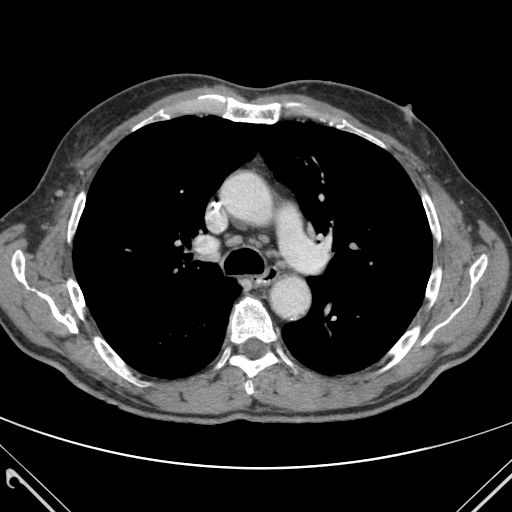

CT slice

The lung lies within box=[73, 116, 431, 378]. The top 15 bone regions (of 17) are bounded by box=[231, 297, 275, 342]; box=[12, 250, 29, 288]; box=[68, 193, 84, 239]; box=[422, 300, 466, 344]; box=[385, 327, 419, 368]; box=[320, 116, 351, 127]; box=[423, 195, 440, 240]; box=[218, 351, 277, 377]; box=[198, 95, 298, 123]; box=[94, 337, 133, 381]; box=[133, 110, 170, 129]; box=[67, 280, 84, 318]; box=[470, 255, 486, 286]; box=[37, 292, 77, 332]; box=[426, 269, 441, 304].